Head, 240x240
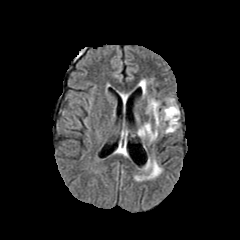
FLAIR MR.
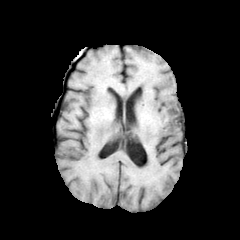
T1-weighted MR.
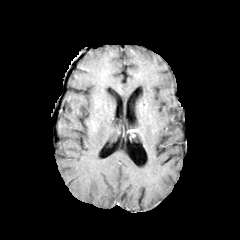
Post-contrast T1-weighted MR of the same slice.
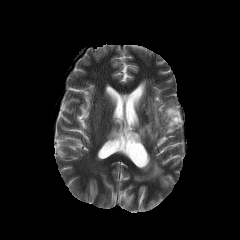
Same slice, T2-weighted MR image.
Edema — box(138, 123, 156, 139); box(148, 97, 179, 133); box(145, 161, 162, 178); box(140, 80, 146, 97).